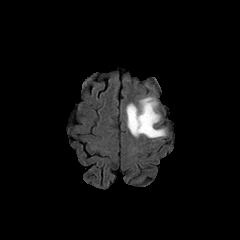
FLAIR MR.
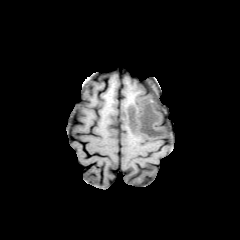
Same slice, T1-weighted MR image.
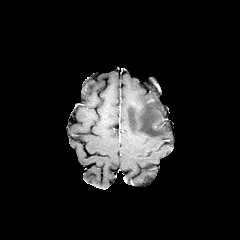
Post-contrast T1-weighted MR of the same slice.
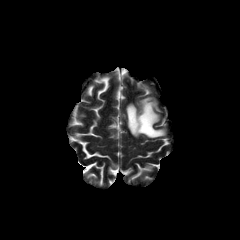
T2-weighted magnetic resonance.
Head.
{
  "edema": [
    "box=[126, 97, 166, 138]"
  ]
}